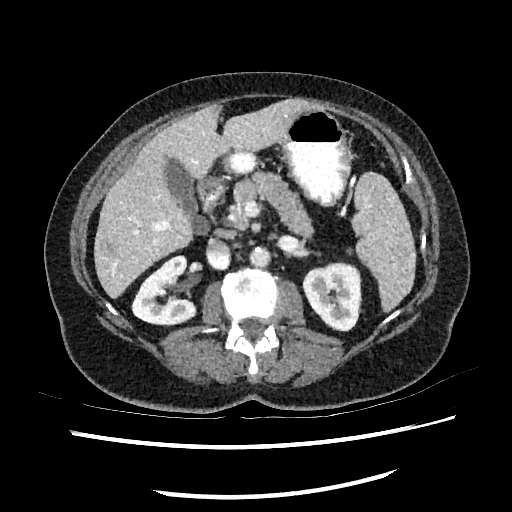 Image size 512x512; CT slice
liver: (x1=94, y1=98, x2=311, y2=299) | kidney: (x1=303, y1=264, x2=359, y2=330), (x1=133, y1=256, x2=194, y2=323) | hepatic lesion: (x1=101, y1=240, x2=116, y2=255)